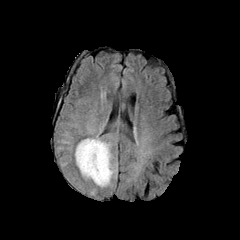
FLAIR MRI.
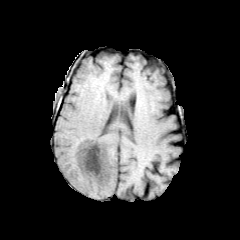
T1-weighted MRI.
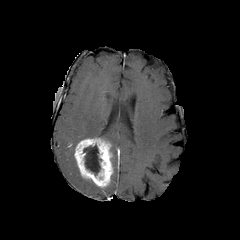
Same slice, post-contrast T1-weighted MRI.
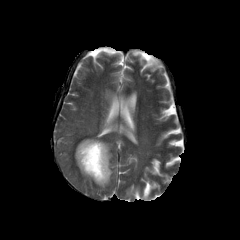
T2-weighted magnetic resonance.
Findings:
* non-enhancing tumor core: [83,144,102,175]
* edema: [59,155,71,168], [74,116,119,196], [57,130,73,152]
* enhancing tumor: [74,138,113,186]